FLAIR MRI.
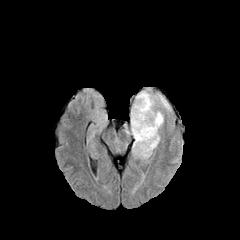
T1-weighted MR.
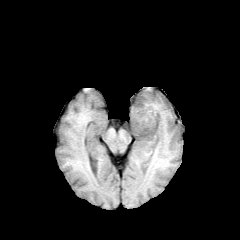
Post-contrast T1-weighted MRI.
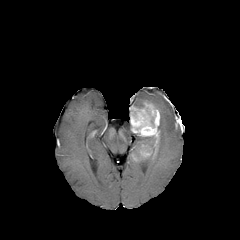
T2-weighted magnetic resonance.
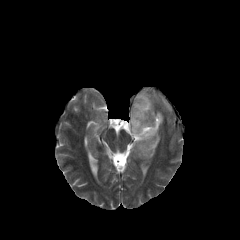
Brain
{
  "enhancing_tumor": [
    "<bbox>130, 103, 159, 136</bbox>",
    "<bbox>140, 149, 151, 157</bbox>"
  ],
  "edema": [
    "<bbox>159, 110, 164, 130</bbox>",
    "<bbox>124, 124, 160, 161</bbox>",
    "<bbox>133, 87, 172, 113</bbox>"
  ],
  "non-enhancing_tumor_core": [
    "<bbox>133, 100, 152, 108</bbox>",
    "<bbox>136, 142, 154, 155</bbox>"
  ]
}